Liver. CT. 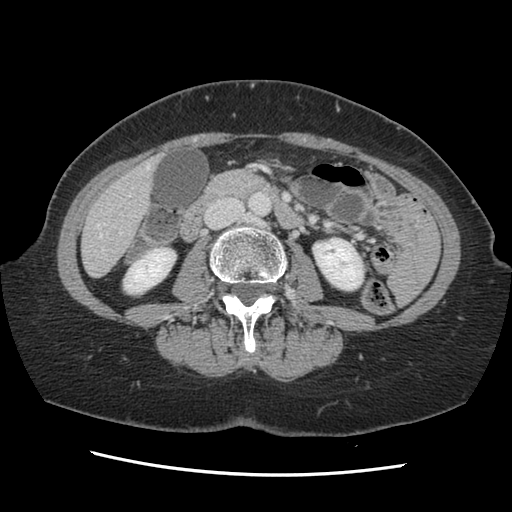 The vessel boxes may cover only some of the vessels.
{
  "hepatic_vessel": [
    "l=146, t=163, r=149, b=169",
    "l=99, t=233, r=103, b=236",
    "l=97, t=224, r=104, b=228"
  ]
}